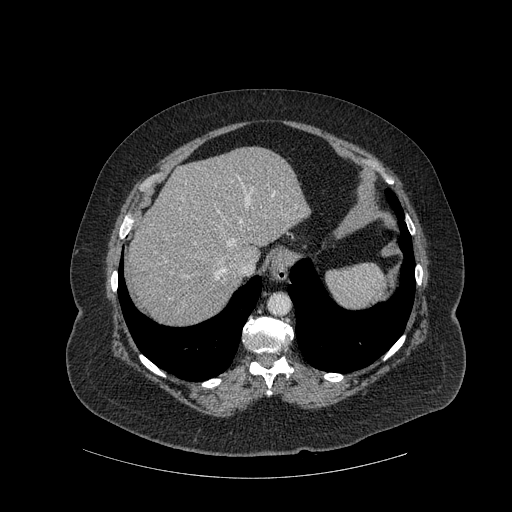
CT scan slice
liver: box(129, 147, 308, 326) | bone: box(406, 215, 414, 234); box(324, 373, 342, 381); box(202, 379, 220, 387); box(111, 271, 117, 291); box(243, 317, 293, 352); box(250, 357, 293, 388); box(384, 336, 404, 359); box(140, 355, 165, 376); box(415, 265, 422, 284) | lung: box(118, 264, 261, 381); box(288, 189, 415, 372)